CT slice. 512x512 px. Field of view 500x500 mm. Abdomen. Slice index 21.

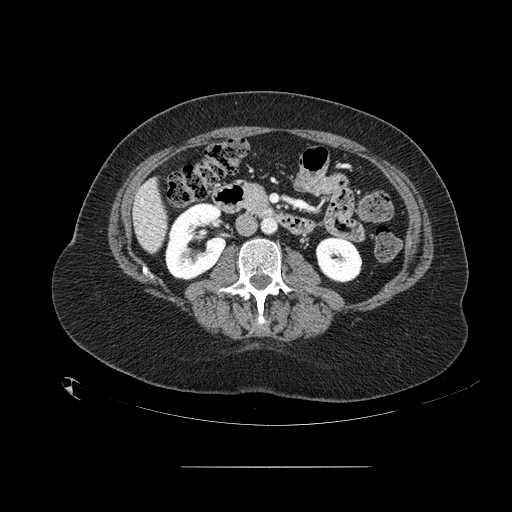 Pancreas at {"x1": 242, "y1": 182, "x2": 273, "y2": 219}.